CT | 512x512 px | Liver
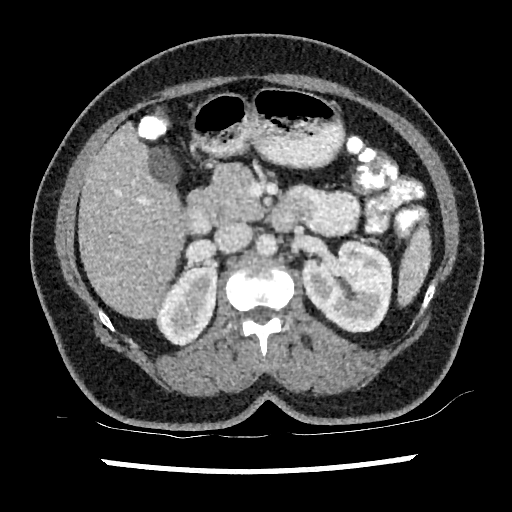
Segmented structures:
- hepatic lesion: (left=149, top=149, right=178, bottom=183)
- kidney: (left=303, top=242, right=391, bottom=331), (left=158, top=267, right=216, bottom=344)
- liver: (left=79, top=124, right=182, bottom=316)